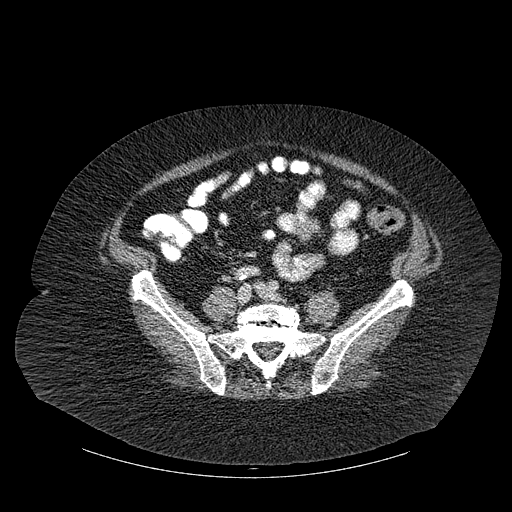

CT slice, Image size 512x512

{
  "bone": [
    "bbox(132, 270, 325, 394)",
    "bbox(312, 280, 412, 394)"
  ]
}